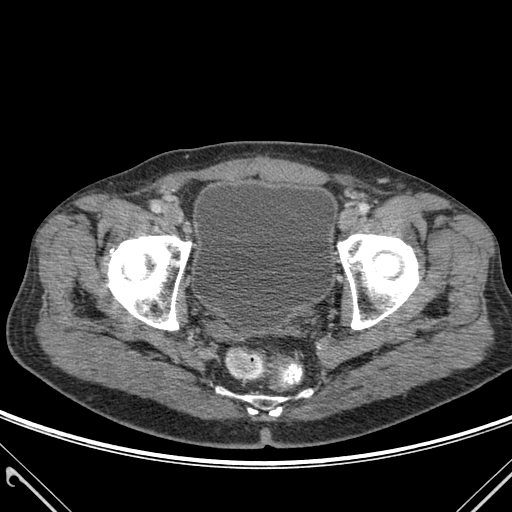
Pelvis; Image size 512x512; Computed tomography

Urinary bladder: 194 184 335 319.
Bone: 299 390 312 396, 108 236 191 330, 337 234 418 329, 235 395 286 403, 269 407 281 415, 216 388 234 395.